FLAIR MR.
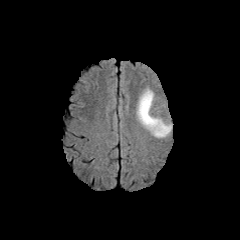
T1-weighted magnetic resonance.
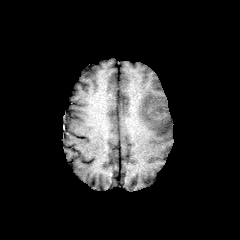
Post-contrast T1-weighted magnetic resonance.
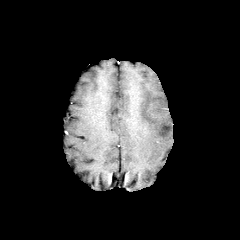
T2-weighted magnetic resonance.
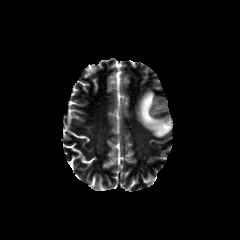
Brain.
<segmentation>
  <edema>bbox=[136, 88, 171, 138]</edema>
</segmentation>